Liver, CT scan slice 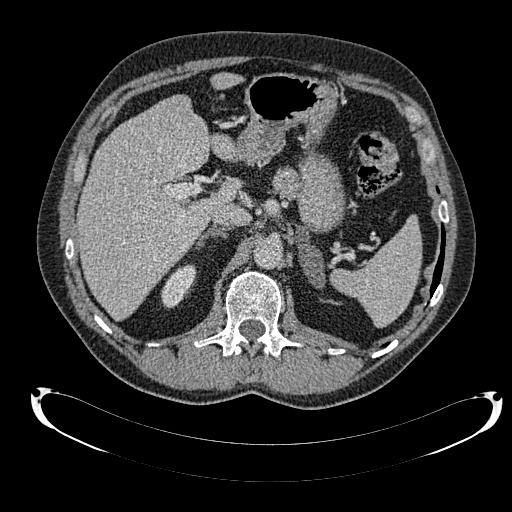
Liver: bounding box x1=78, y1=96, x2=235, y2=319; x1=212, y1=73, x2=243, y2=89.
Kidney: bounding box x1=162, y1=265, x2=195, y2=306.